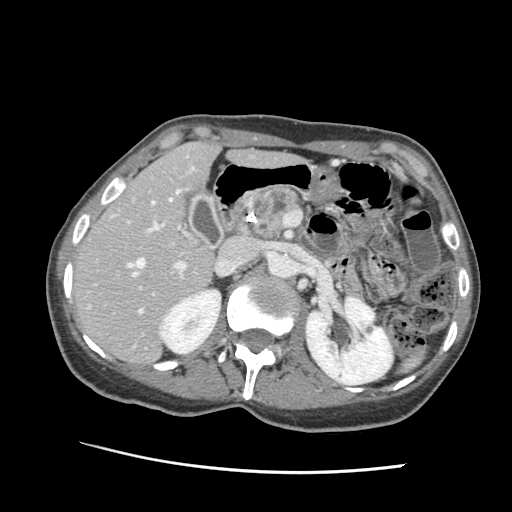

Computed tomography.

Pancreatic tumor = (left=257, top=199, right=270, bottom=213).
Pancreas = (left=248, top=189, right=299, bottom=239).